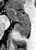

MRI.
- posterior hippocampus: <box>16,23,30,37</box>
- anterior hippocampus: <box>6,8,29,22</box>